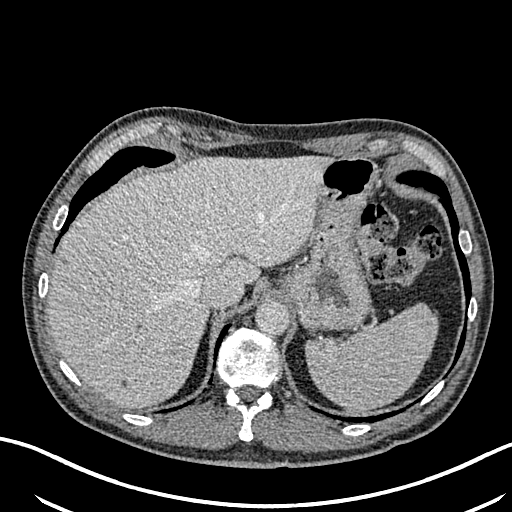
CT scan slice
4 hepatic lesion regions are bounded by l=121, t=380, r=130, b=388; l=55, t=254, r=70, b=265; l=168, t=343, r=185, b=356; l=135, t=322, r=143, b=334. The liver appears at l=47, t=156, r=333, b=407.